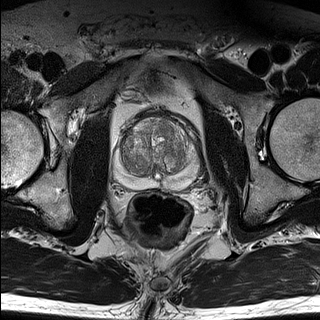
T2-weighted MRI.
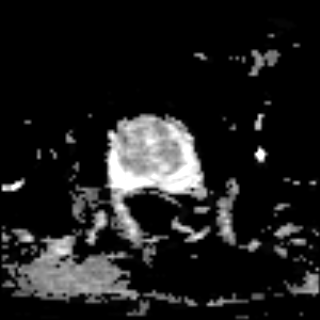
ADC magnetic resonance.
320x320, Prostate
prostate transition zone: <box>118,120,194,177</box> | prostate peripheral zone: <box>115,141,197,188</box>